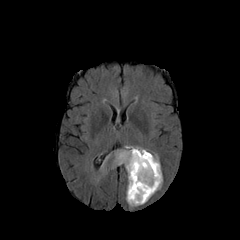
FLAIR MR image.
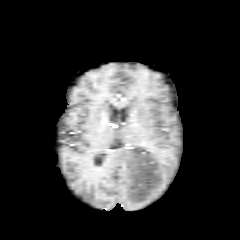
T1-weighted MRI.
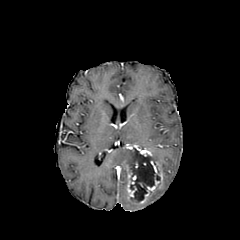
Post-contrast T1-weighted MR image of the same slice.
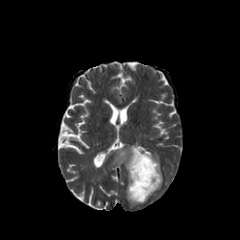
T2-weighted magnetic resonance.
3 enhancing tumor regions are bounded by 140:160:163:202, 127:171:136:198, 126:144:151:156. 2 edema regions are located at 146:148:159:163, 112:148:161:207. The non-enhancing tumor core lies within 126:149:154:202.